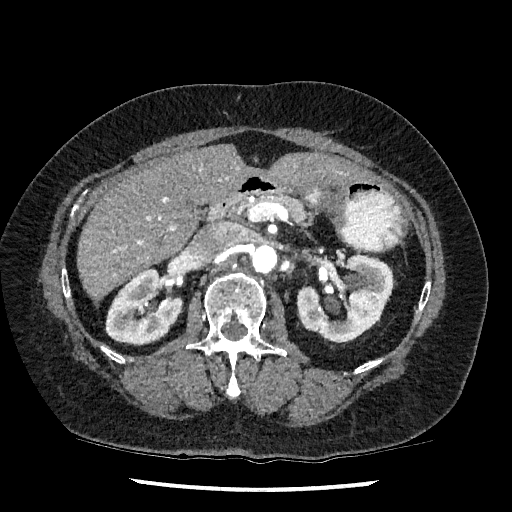 Computed tomography
Kidney — 297,255,392,341; 106,260,186,344.
Liver — 78,145,252,299; 267,154,369,186.